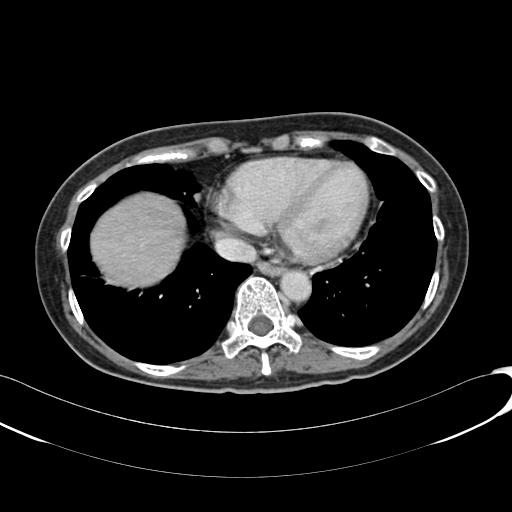 Image size 512x512. CT scan slice. Liver at (92,196,181,284).